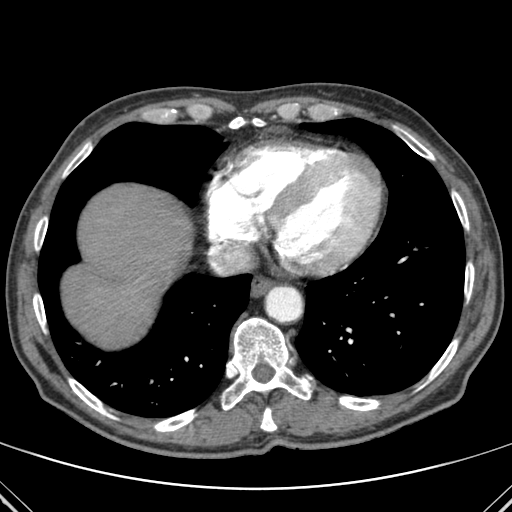 CT scan slice; Liver
* liver: x1=62 y1=184 x2=193 y2=349
* bone: x1=33 y1=294 x2=45 y2=329, x1=428 y1=339 x2=457 y2=381, x1=403 y1=132 x2=434 y2=160, x1=221 y1=318 x2=311 y2=410, x1=252 y1=118 x2=264 y2=126, x1=464 y1=263 x2=474 y2=299, x1=63 y1=143 x2=92 y2=176, x1=339 y1=396 x2=379 y2=410, x1=68 y1=378 x2=112 y2=417, x1=452 y1=191 x2=468 y2=229, x1=154 y1=410 x2=196 y2=431, x1=261 y1=408 x2=276 y2=431, x1=34 y1=217 x2=47 y2=250, x1=229 y1=117 x2=245 y2=128
* lung: x1=295 y1=118 x2=465 y2=395, x1=38 y1=122 x2=251 y2=417